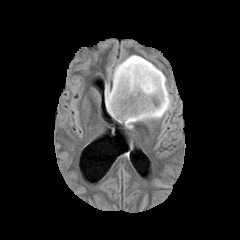
FLAIR MRI.
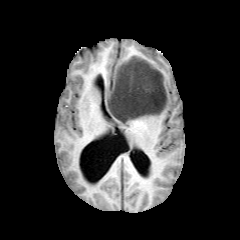
T1-weighted MR image.
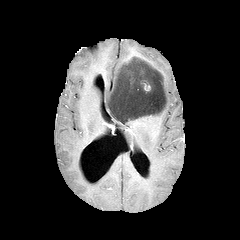
Post-contrast T1-weighted MR.
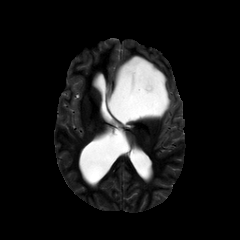
T2-weighted MR image.
240x240 px.
Annotated regions:
- non-enhancing tumor core: x1=107, y1=57, x2=167, y2=122
- edema: x1=104, y1=53, x2=173, y2=130